Head. 240x240 px.
FLAIR magnetic resonance.
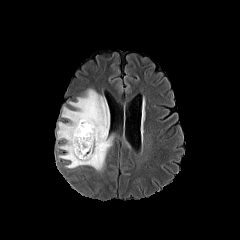
T1-weighted MR image.
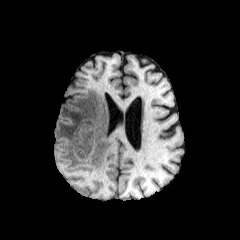
Post-contrast T1-weighted MRI.
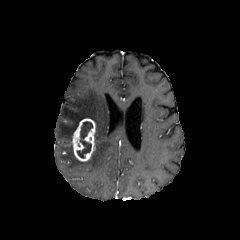
T2-weighted MR image.
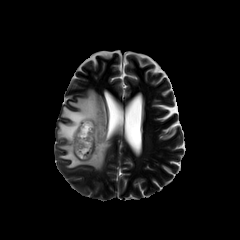
edema:
  - 57:89:112:171
non-enhancing_tumor_core:
  - 77:122:92:158
enhancing_tumor:
  - 65:118:98:162